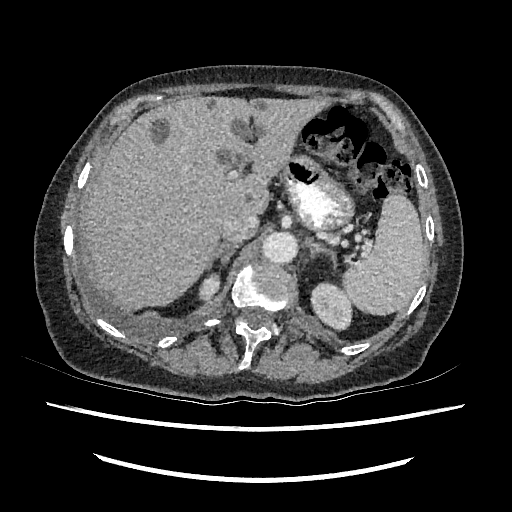

Image size 512x512 | CT slice
* focal liver lesion: x1=150 y1=120 x2=168 y2=142, x1=233 y1=120 x2=248 y2=137, x1=216 y1=149 x2=245 y2=168, x1=255 y1=100 x2=263 y2=109
* kidney: x1=312 y1=284 x2=353 y2=329, x1=200 y1=276 x2=219 y2=299
* liver: x1=87 y1=97 x2=329 y2=307